Image width 387 mm. Slice 65/141. Abdomen. CT scan slice. 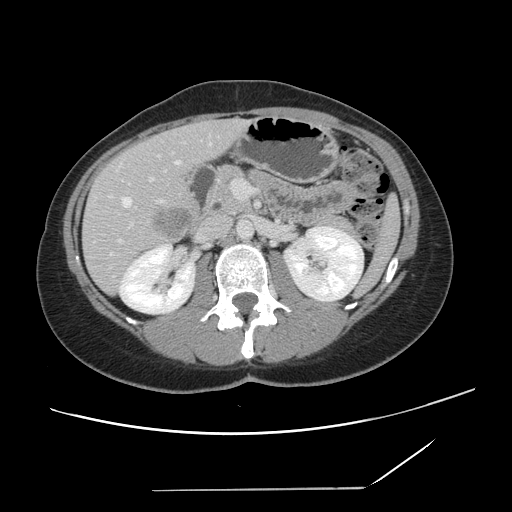
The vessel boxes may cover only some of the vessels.
• hepatic vessel: {"x1": 118, "y1": 240, "x2": 122, "y2": 242}, {"x1": 110, "y1": 253, "x2": 112, "y2": 254}, {"x1": 150, "y1": 178, "x2": 152, "y2": 180}, {"x1": 209, "y1": 143, "x2": 210, "y2": 144}, {"x1": 122, "y1": 197, "x2": 131, "y2": 206}, {"x1": 129, "y1": 223, "x2": 132, "y2": 227}, {"x1": 157, "y1": 200, "x2": 162, "y2": 202}, {"x1": 175, "y1": 161, "x2": 179, "y2": 164}, {"x1": 158, "y1": 155, "x2": 159, "y2": 156}
• liver tumor: {"x1": 154, "y1": 209, "x2": 194, "y2": 238}